MRI slice. Heart.

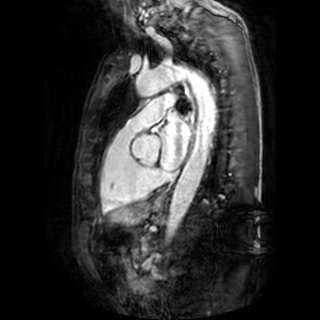

{
  "left_atrium": [
    "left=160, top=113, right=189, bottom=170"
  ]
}